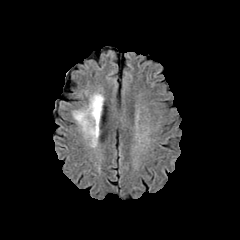
FLAIR MRI.
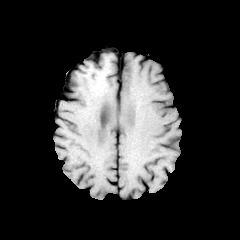
T1-weighted magnetic resonance.
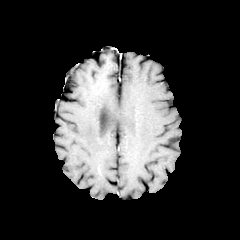
Post-contrast T1-weighted MR image.
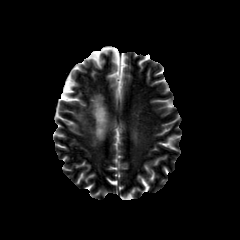
T2-weighted magnetic resonance of the same slice.
Brain.
Edema at [x1=72, y1=91, x2=103, y2=146].